Slice 136 of 155 | Head
FLAIR magnetic resonance.
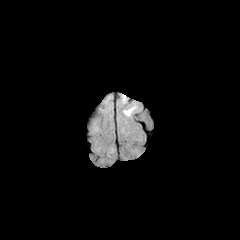
T1-weighted MR.
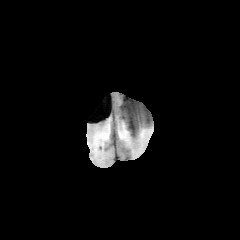
Post-contrast T1-weighted MRI.
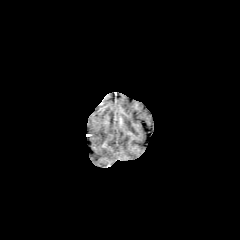
T2-weighted MR.
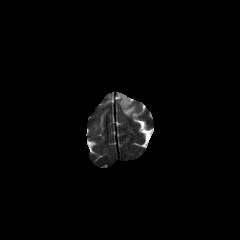
The edema is at x1=122, y1=103, x2=137, y2=116.